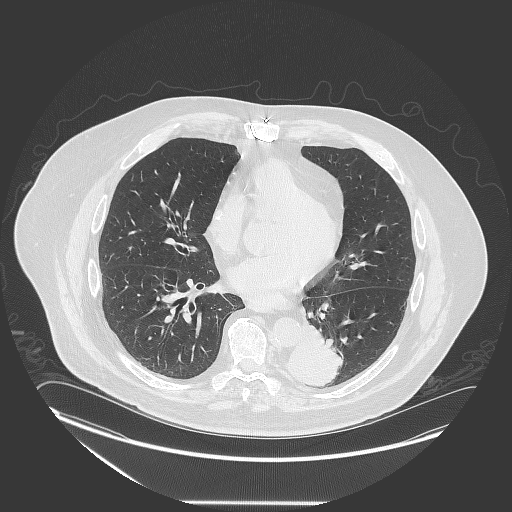
512x512. CT slice. Thorax. * lung tumor: 288 315 344 390